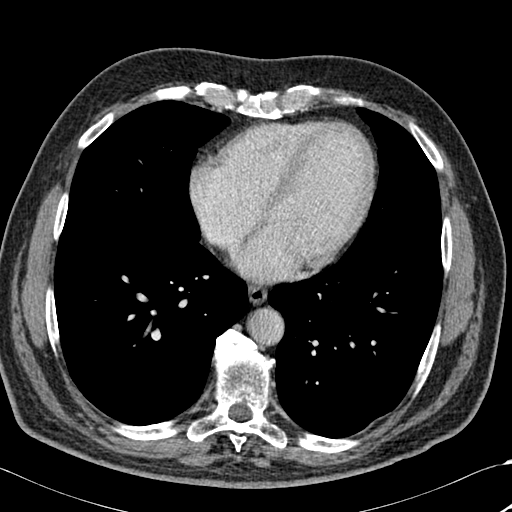

Image size 512x512. CT.
Lung: bounding box l=54, t=100, r=249, b=425; l=268, t=107, r=443, b=438.
Bone: bounding box l=441, t=219, r=451, b=269; l=411, t=125, r=442, b=168; l=337, t=98, r=362, b=104; l=187, t=330, r=286, b=450; l=418, t=327, r=439, b=386; l=46, t=291, r=58, b=344; l=79, t=114, r=112, b=147; l=299, t=435, r=356, b=452; l=155, t=83, r=320, b=118; l=116, t=422, r=176, b=440; l=54, t=195, r=67, b=238.